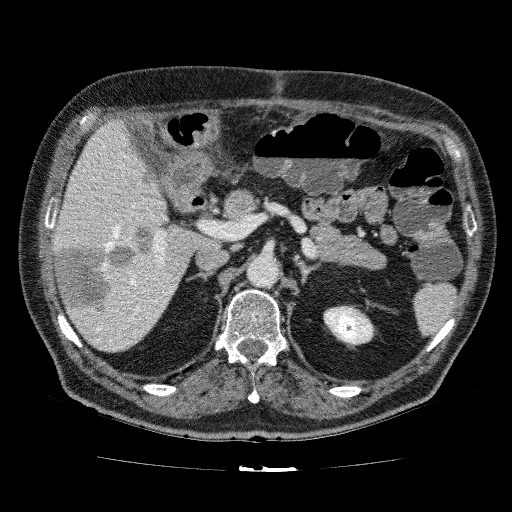
CT scan slice
Findings:
- hepatic lesion: x1=138, y1=168, x2=157, y2=188; x1=51, y1=214, x2=156, y2=314
- liver: x1=50, y1=118, x2=222, y2=353
- kidney: x1=323, y1=306, x2=373, y2=344